Slice index 62, Brain
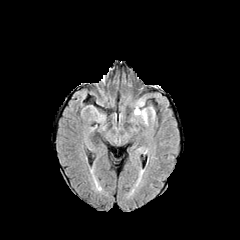
FLAIR MRI.
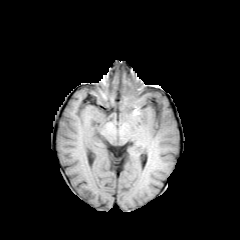
T1-weighted MRI of the same slice.
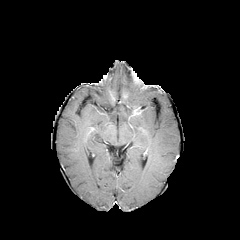
Post-contrast T1-weighted MR.
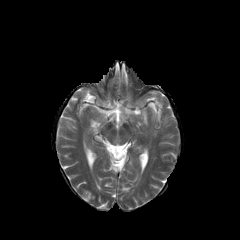
T2-weighted MR.
The edema appears at x1=136 y1=111 x2=146 y2=122.